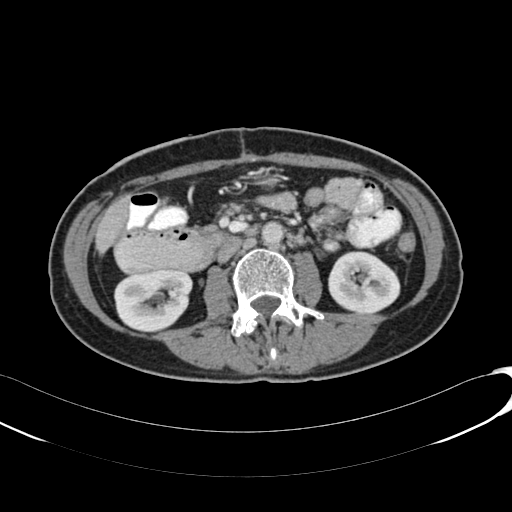
CT scan slice

<segmentation>
  <kidney>box(329, 252, 399, 313); box(115, 270, 185, 330)</kidney>
  <liver>box(96, 199, 127, 252)</liver>
</segmentation>